240x240 px; Image width 240 mm; Head
FLAIR magnetic resonance.
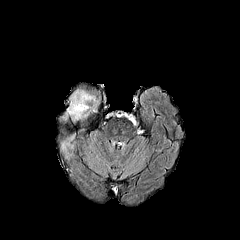
T1-weighted magnetic resonance.
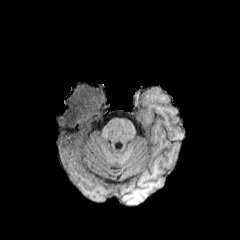
Post-contrast T1-weighted MRI.
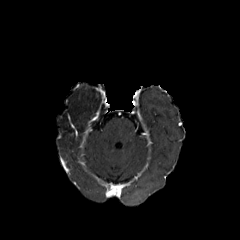
T2-weighted magnetic resonance.
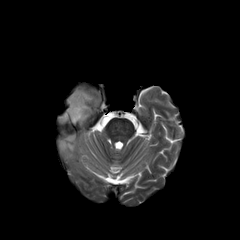
Edema: bbox(60, 88, 101, 124); bbox(60, 133, 79, 158).